CT image; Abdomen 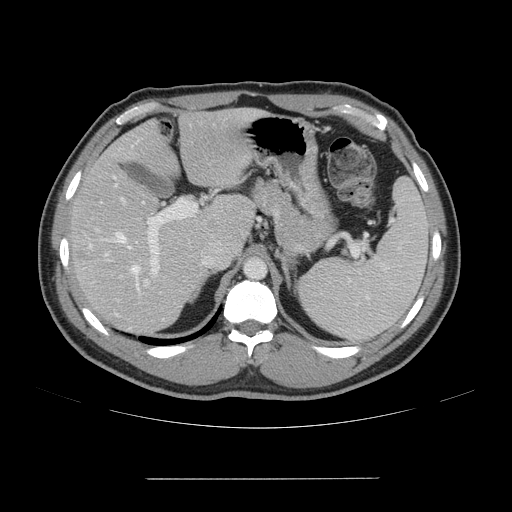 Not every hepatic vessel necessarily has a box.
Hepatic vessel — {"x1": 148, "y1": 232, "x2": 148, "y2": 239}, {"x1": 128, "y1": 246, "x2": 130, "y2": 247}, {"x1": 105, "y1": 253, "x2": 109, "y2": 260}, {"x1": 132, "y1": 266, "x2": 139, "y2": 292}, {"x1": 151, "y1": 261, "x2": 159, "y2": 274}, {"x1": 113, "y1": 176, "x2": 115, "y2": 178}, {"x1": 144, "y1": 279, "x2": 148, "y2": 286}, {"x1": 115, "y1": 184, "x2": 117, "y2": 185}, {"x1": 115, "y1": 313, "x2": 118, "y2": 315}, {"x1": 107, "y1": 232, "x2": 125, "y2": 242}, {"x1": 148, "y1": 218, "x2": 152, "y2": 225}, {"x1": 95, "y1": 229, "x2": 99, "y2": 231}, {"x1": 121, "y1": 198, "x2": 124, "y2": 202}.
Liver tumor — {"x1": 77, "y1": 252, "x2": 97, "y2": 262}.